CT scan slice
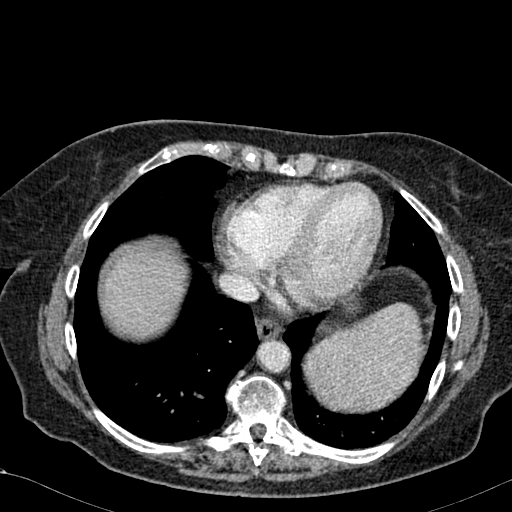

The liver is at <bbox>105, 248, 183, 335</bbox>.